Field of view 240 mm wide, 1.00 mm slice spacing; Brain; Slice 56 of 155
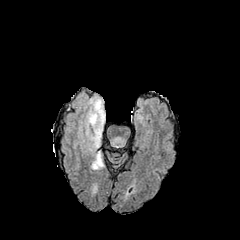
FLAIR magnetic resonance.
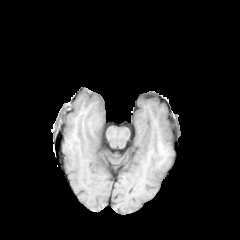
Same slice, T1-weighted MR.
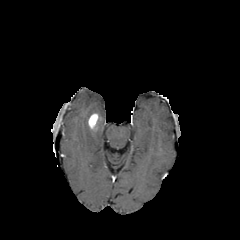
Post-contrast T1-weighted MRI.
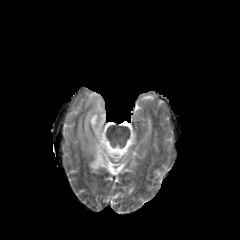
T2-weighted magnetic resonance.
<segmentation>
  <enhancing_tumor>(88, 113, 98, 130)</enhancing_tumor>
  <edema>(80, 94, 105, 172)</edema>
</segmentation>